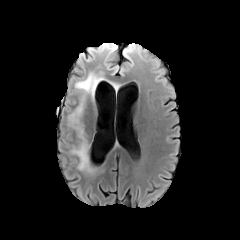
FLAIR MR image.
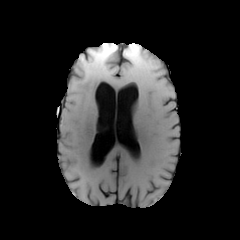
T1-weighted MR.
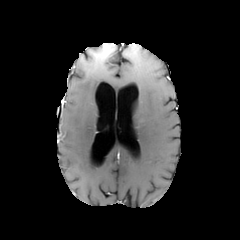
Post-contrast T1-weighted MR.
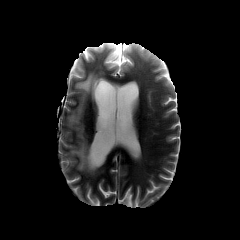
Same slice, T2-weighted magnetic resonance.
Image size 240x240
Enhancing tumor at [100, 45, 114, 57].
Non-enhancing tumor core at [83, 44, 115, 63].
Edema at [70, 105, 81, 125], [104, 45, 143, 72], [76, 55, 96, 71], [73, 126, 94, 174], [74, 71, 103, 98].